Head | Slice index 60 | Field of view 240 mm wide, 1.00 mm slice spacing | 240x240 px
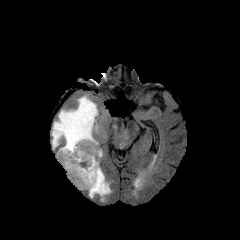
FLAIR MR image.
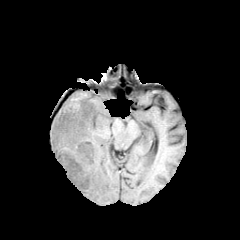
T1-weighted magnetic resonance of the same slice.
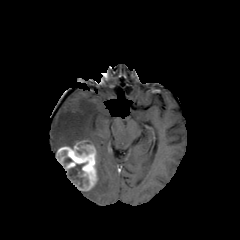
Post-contrast T1-weighted MR image.
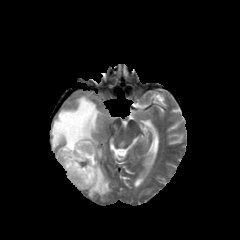
T2-weighted MR.
Non-enhancing tumor core at x1=69, y1=162, x2=86, y2=184.
Edema at x1=51, y1=95, x2=111, y2=201.
Enhancing tumor at x1=56, y1=140, x2=98, y2=190.